MR image. 320x320. Slice 83 of 100. Heart.
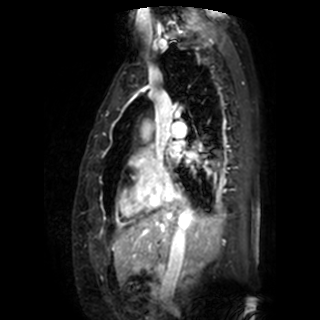

{"left_atrium": ["(x1=169, y1=143, x2=179, y2=157)"]}